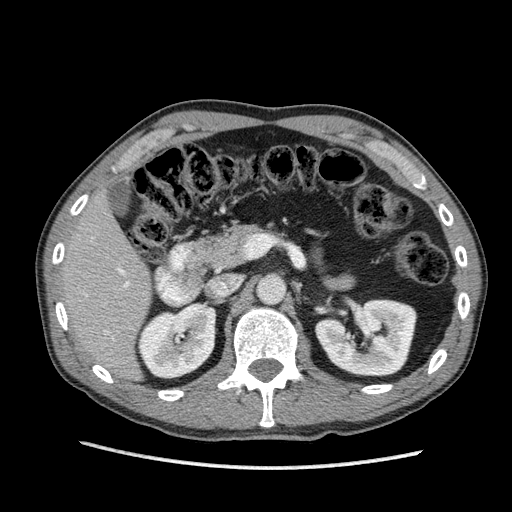

CT image. 512x512.

Liver: bounding box bbox=[59, 189, 157, 381].
Kidney: bounding box bbox=[140, 304, 214, 377]; bbox=[316, 301, 415, 374].